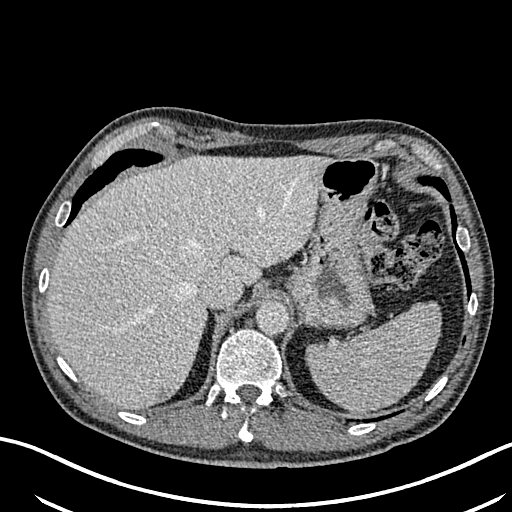
Computed tomography. <segmentation>
  <focal_liver_lesion>region(178, 341, 184, 351); region(155, 386, 170, 401)</focal_liver_lesion>
  <liver>region(49, 155, 332, 408)</liver>
</segmentation>